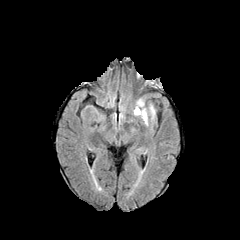
FLAIR MR image.
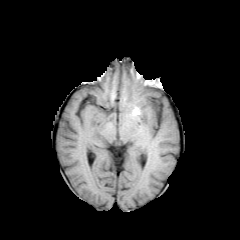
Same slice, T1-weighted MR image.
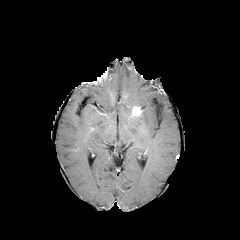
Same slice, post-contrast T1-weighted MR image.
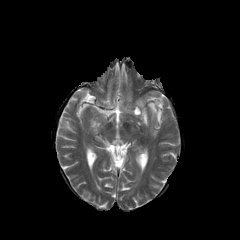
T2-weighted MRI.
The edema appears at [140,109,147,124]. The enhancing tumor appears at [132,106,142,116].